Image size 240x240 | Head
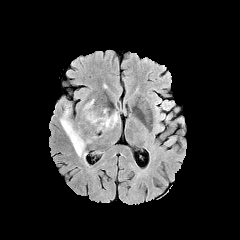
FLAIR MRI.
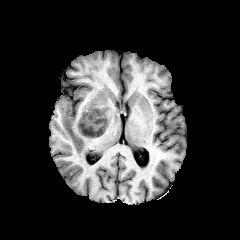
T1-weighted MR image.
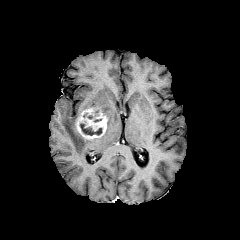
Post-contrast T1-weighted MR image of the same slice.
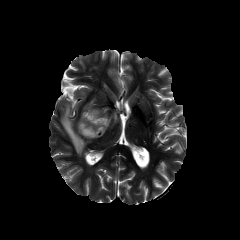
T2-weighted magnetic resonance.
non-enhancing_tumor_core:
  - 80,123,102,135
edema:
  - 107,112,120,128
  - 60,104,87,157
  - 83,99,94,109
enhancing_tumor:
  - 77,108,107,138